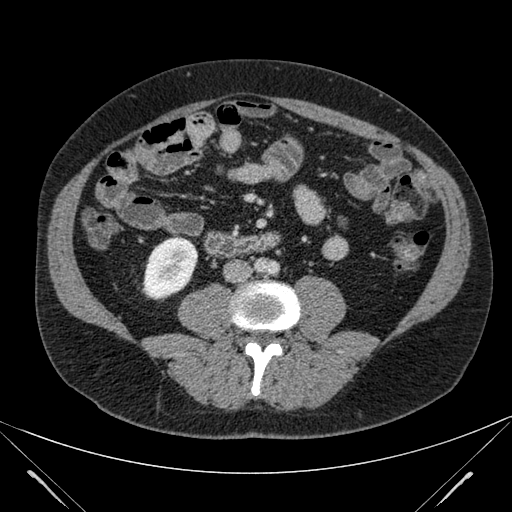

Image size 512x512 | Computed tomography | Abdomen
kidney:
  - l=144, t=238, r=196, b=298